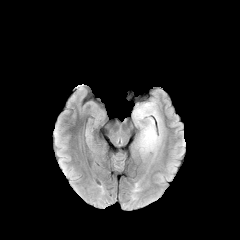
FLAIR magnetic resonance.
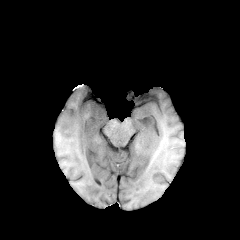
Same slice, T1-weighted magnetic resonance.
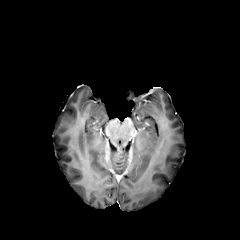
Post-contrast T1-weighted MR of the same slice.
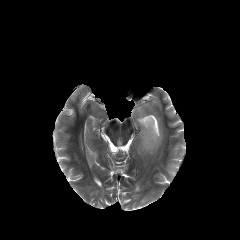
T2-weighted MR of the same slice.
<segmentation>
  <edema>(x1=133, y1=100, x2=162, y2=152)</edema>
</segmentation>